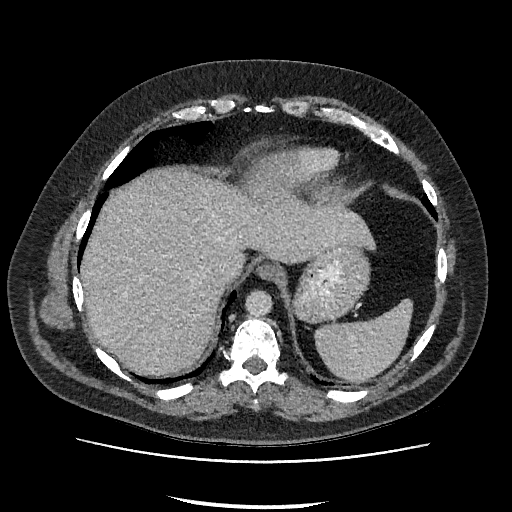 Computed tomography, 512x512, Liver
Segmented structures:
• liver: {"x1": 83, "y1": 172, "x2": 374, "y2": 374}